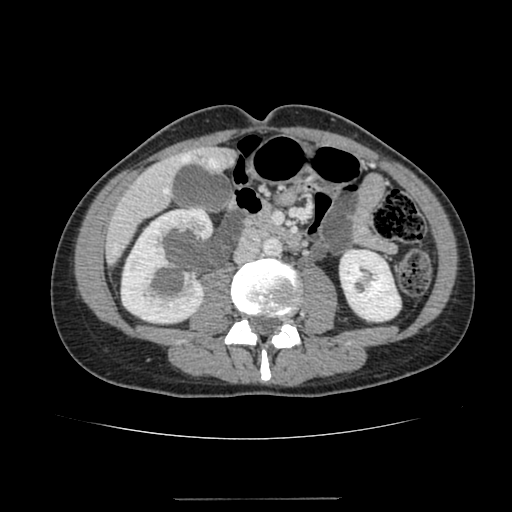
CT slice
liver: left=107, top=147, right=235, bottom=261 | kidney: left=121, top=209, right=211, bottom=322; left=340, top=250, right=400, bottom=320